Slice 419/733. Computed tomography.

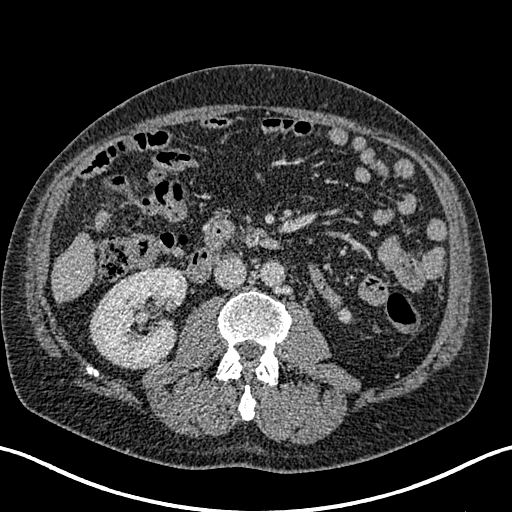
kidney:
  - <box>341,312,349,321</box>
  - <box>91,268,186,367</box>
liver:
  - <box>94,211,110,230</box>
  - <box>53,232,95,303</box>